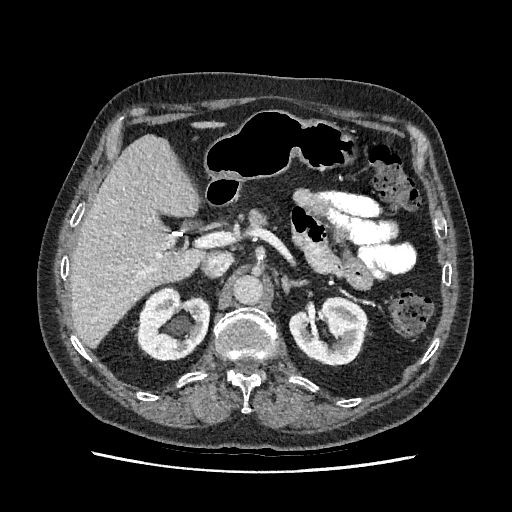

CT scan slice
Annotated regions:
• liver: (71, 134, 204, 347), (196, 122, 222, 127)
• kidney: (138, 288, 209, 359), (290, 298, 366, 364)